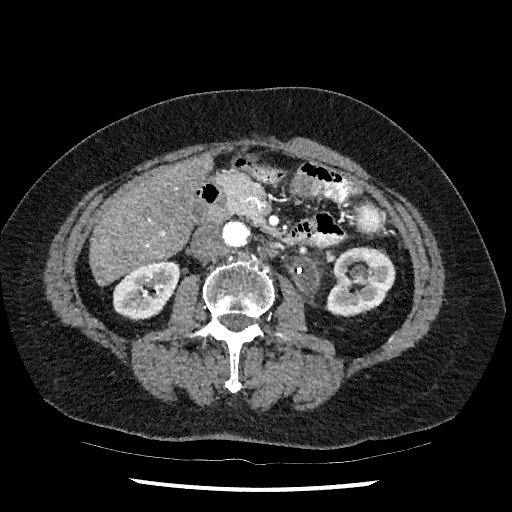
Image size 512x512, CT
kidney:
  - [113, 262, 179, 318]
  - [327, 248, 394, 315]
liver:
  - [89, 154, 212, 285]